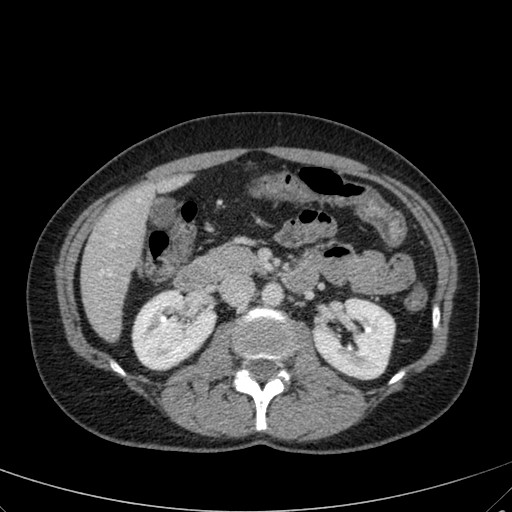
CT slice.
2 kidney regions are located at box(315, 299, 394, 378); box(133, 291, 214, 368). The liver lies within box(81, 176, 180, 341).